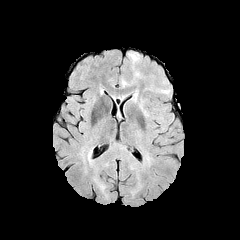
FLAIR MR.
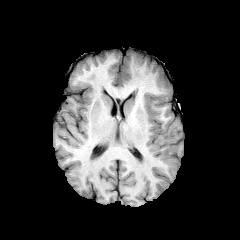
T1-weighted magnetic resonance.
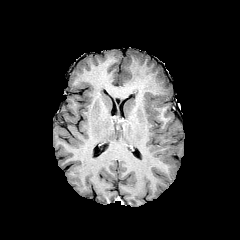
Post-contrast T1-weighted MRI.
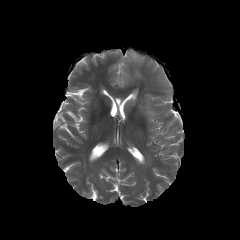
Same slice, T2-weighted MRI.
edema: (128, 52, 139, 63), (133, 69, 142, 78), (128, 89, 138, 103)